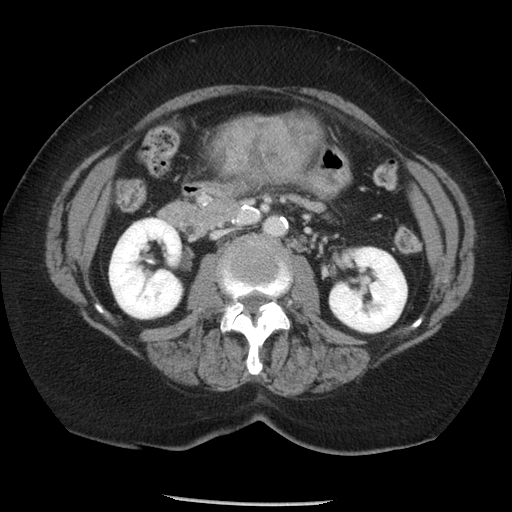 Computed tomography
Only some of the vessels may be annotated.
liver_tumor:
  - <bbox>213, 112, 318, 172</bbox>